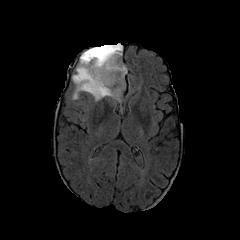
FLAIR magnetic resonance.
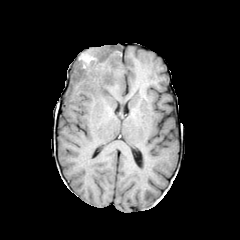
T1-weighted MR image.
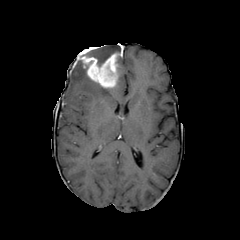
Same slice, post-contrast T1-weighted MRI.
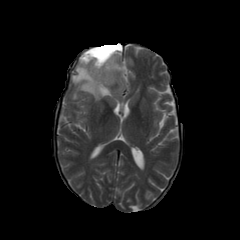
T2-weighted MR image.
Head.
Non-enhancing tumor core: bounding box 77:63:89:78, 88:44:120:64.
Edema: bounding box 72:60:127:101.
Enhancing tumor: bounding box 77:45:123:87.